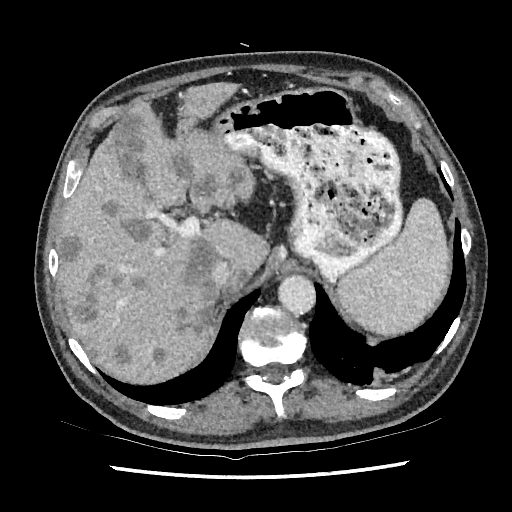
CT image
Focal liver lesion = bbox=[239, 271, 248, 280]; bbox=[88, 344, 97, 355]; bbox=[175, 236, 219, 333]; bbox=[119, 218, 155, 241]; bbox=[114, 343, 130, 364]; bbox=[101, 201, 118, 216]; bbox=[60, 235, 83, 265]; bbox=[172, 148, 242, 200]; bbox=[112, 113, 145, 168]; bbox=[152, 347, 167, 362]; bbox=[69, 264, 149, 321].
Liver = bbox=[198, 220, 267, 291]; bbox=[59, 83, 253, 383].